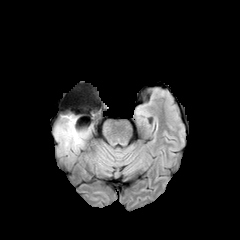
FLAIR MRI.
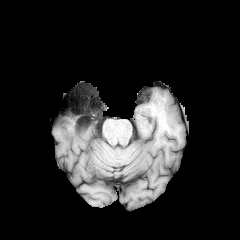
T1-weighted MR image.
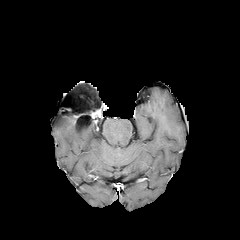
Same slice, post-contrast T1-weighted MRI.
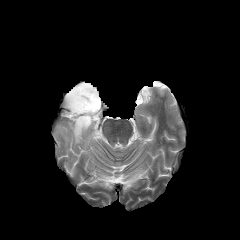
T2-weighted MR image.
240x240
Non-enhancing tumor core: bounding box 84:108:101:116.
Edema: bounding box 55:113:90:154.